CT slice | Image size 512x512 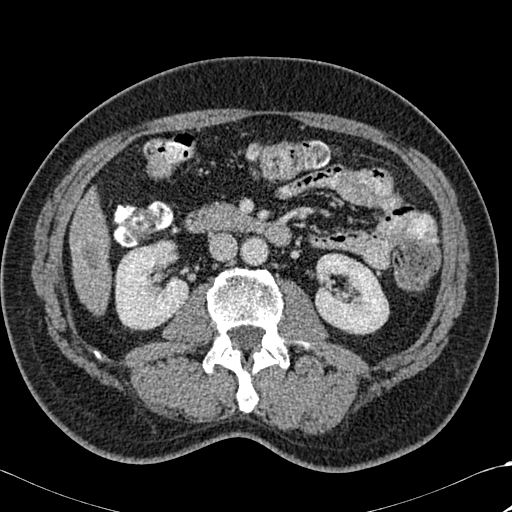

Bone: bbox(203, 269, 289, 411).
Liver: bbox(70, 203, 110, 313).
Kidney: bbox(116, 241, 187, 328); bbox(315, 254, 388, 333).
Liver lesion: bbox(81, 245, 99, 268).